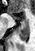

MRI slice. Medial temporal lobe.

The posterior hippocampus is bounded by {"x1": 17, "y1": 23, "x2": 29, "y2": 39}. 2 anterior hippocampus regions are bounded by {"x1": 20, "y1": 18, "x2": 28, "y2": 22}, {"x1": 11, "y1": 15, "x2": 19, "y2": 19}.